FLAIR MR.
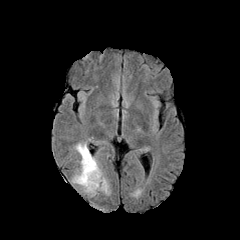
T1-weighted MRI.
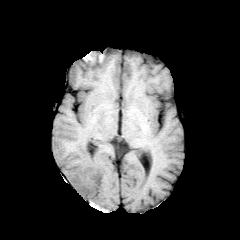
Post-contrast T1-weighted MRI.
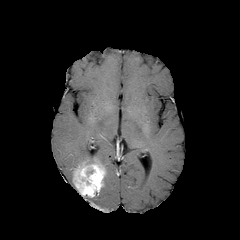
T2-weighted MR.
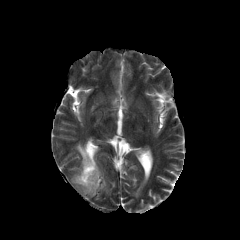
Brain, Image size 240x240
Annotated regions:
• enhancing tumor: left=72, top=157, right=104, bottom=197
• edema: left=102, top=178, right=108, bottom=192; left=75, top=142, right=90, bottom=164